FLAIR MR.
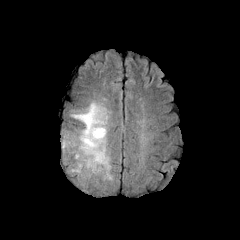
T1-weighted magnetic resonance.
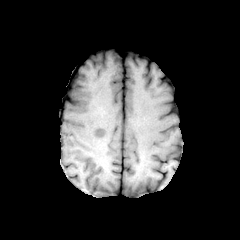
Post-contrast T1-weighted MRI.
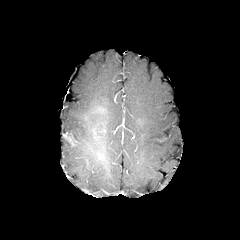
T2-weighted MR.
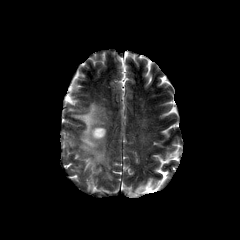
Brain
The non-enhancing tumor core is at region(94, 128, 104, 135). The edema is at region(63, 100, 112, 179).